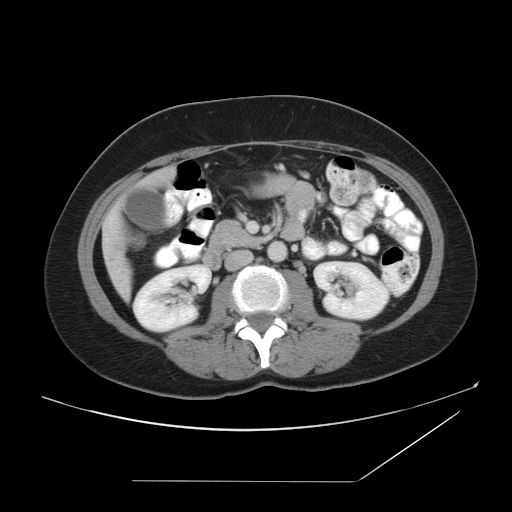

Computed tomography, Image size 512x512, Abdomen
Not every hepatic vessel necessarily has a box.
Findings:
• hepatic vessel: (x1=107, y1=210, x2=115, y2=223)